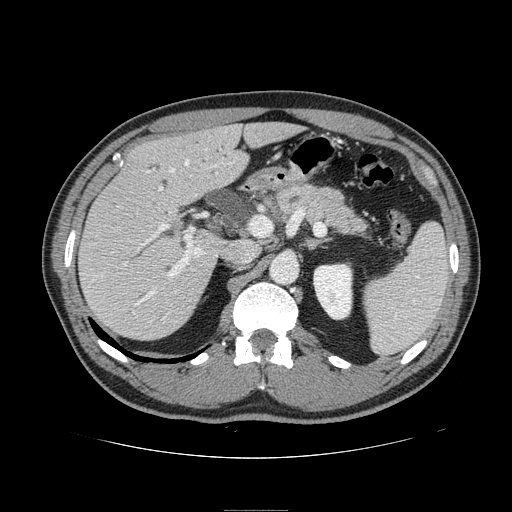

512x512 px | CT
Findings:
* pancreas: 276,185,367,235